Pelvis, Field of view 388x388 mm, CT image
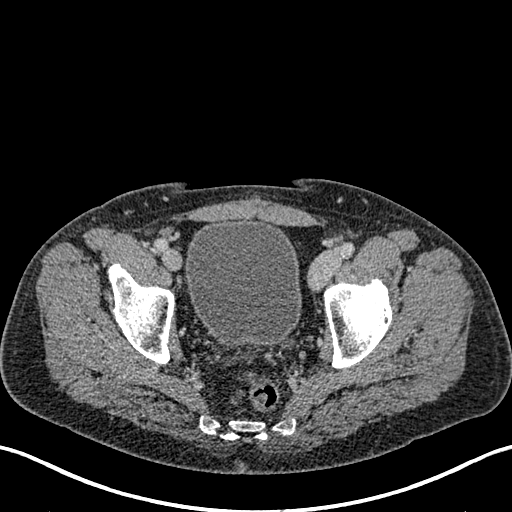 Urinary bladder at (x1=185, y1=217, x2=301, y2=346).